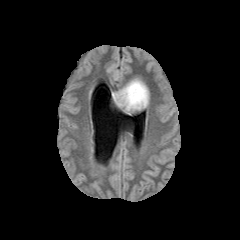
FLAIR magnetic resonance.
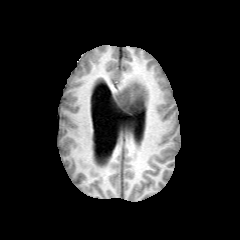
T1-weighted MR image of the same slice.
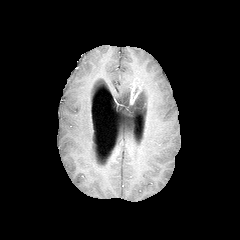
Post-contrast T1-weighted MR.
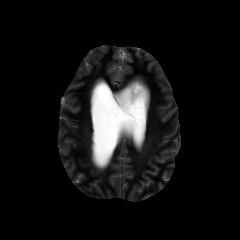
T2-weighted MR.
Brain
Segmented structures:
• enhancing tumor: 128:79:143:106
• edema: 111:75:151:108
• non-enhancing tumor core: 112:93:145:114